Slice index 68 | Head
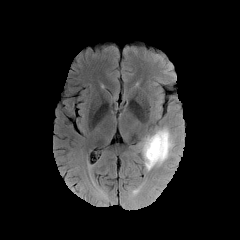
FLAIR MR.
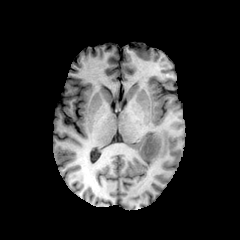
Same slice, T1-weighted magnetic resonance.
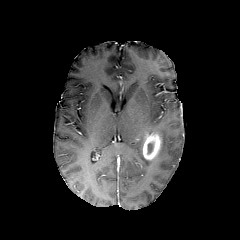
Post-contrast T1-weighted magnetic resonance.
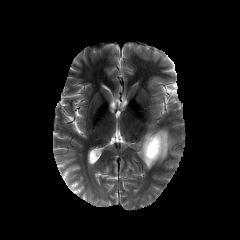
T2-weighted MR image.
The edema is at [140,127,174,172]. The non-enhancing tumor core lies within [147,142,154,154]. The enhancing tumor appears at [142,133,160,159].